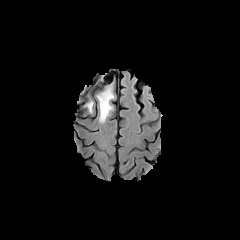
FLAIR MR.
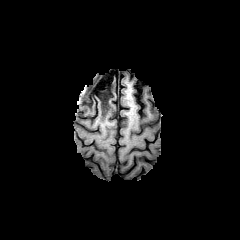
T1-weighted magnetic resonance.
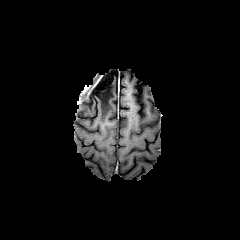
Same slice, post-contrast T1-weighted MR.
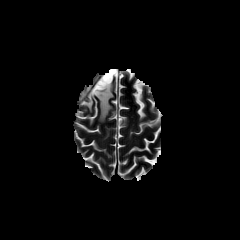
Same slice, T2-weighted magnetic resonance.
2 non-enhancing tumor core regions appear at rect(84, 94, 93, 105); rect(94, 83, 111, 125). 2 edema regions appear at rect(100, 84, 114, 121); rect(82, 90, 97, 112).